FLAIR MRI.
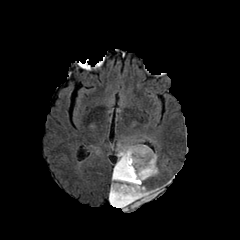
T1-weighted MR image.
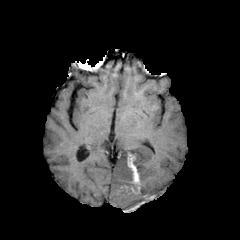
Post-contrast T1-weighted MR.
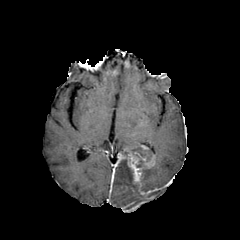
T2-weighted magnetic resonance.
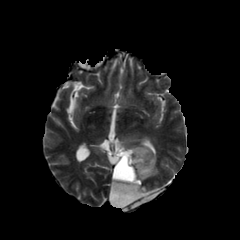
Brain
Findings:
- edema: bbox(139, 148, 163, 199); bbox(116, 180, 133, 193); bbox(116, 144, 145, 152); bbox(108, 193, 121, 207)
- enhancing tumor: bbox(130, 161, 141, 181); bbox(112, 152, 122, 181)
- non-enhancing tumor core: bbox(110, 148, 151, 209)